Image size 240x240; Head
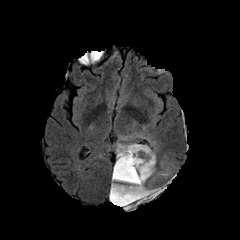
FLAIR MR.
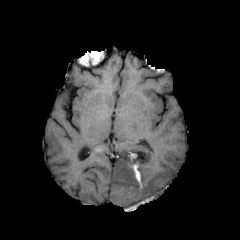
Same slice, T1-weighted MR image.
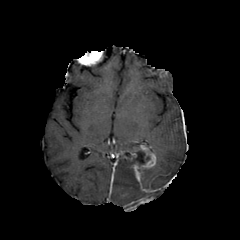
Post-contrast T1-weighted MR image.
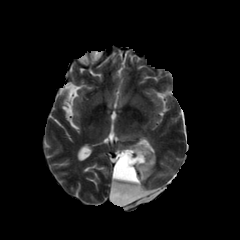
T2-weighted MRI.
Non-enhancing tumor core — rect(110, 148, 157, 208).
Enhancing tumor — rect(132, 165, 141, 183); rect(140, 145, 155, 167); rect(141, 188, 159, 192); rect(136, 196, 148, 203).
Edema — rect(142, 166, 165, 198); rect(116, 143, 139, 151); rect(114, 182, 140, 193).